Head
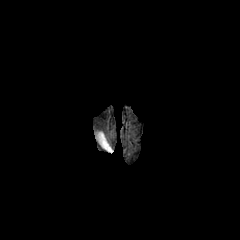
FLAIR MRI.
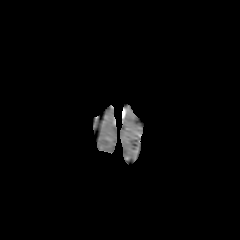
Same slice, T1-weighted magnetic resonance.
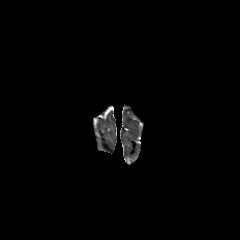
Same slice, post-contrast T1-weighted magnetic resonance.
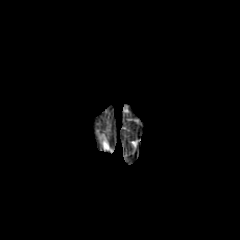
T2-weighted magnetic resonance.
{
  "edema": [
    "[x1=99, y1=133, x2=112, y2=151]"
  ]
}